Slice 81/155, Brain
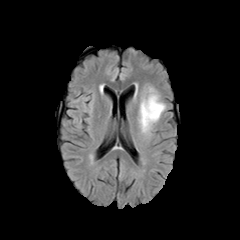
FLAIR MR.
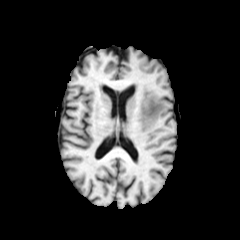
T1-weighted MR image.
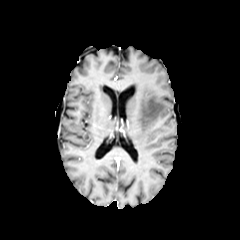
Same slice, post-contrast T1-weighted MR.
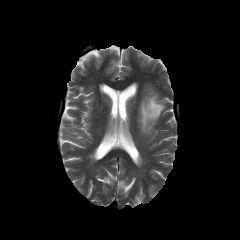
T2-weighted magnetic resonance.
Edema at {"x1": 139, "y1": 94, "x2": 165, "y2": 132}.